FLAIR MRI.
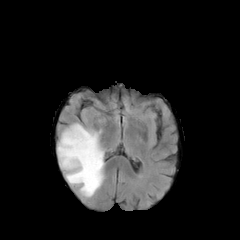
T1-weighted MR.
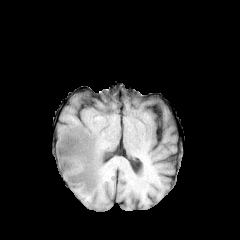
Post-contrast T1-weighted MR image.
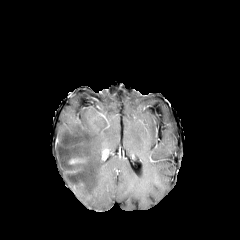
T2-weighted MR image.
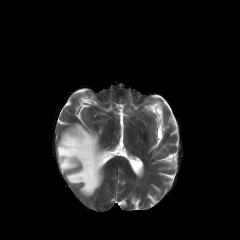
Edema: bounding box box(57, 123, 104, 196).
Enhancing tumor: bounding box box(68, 157, 84, 164).